CT scan slice | Liver | Slice 28 of 151 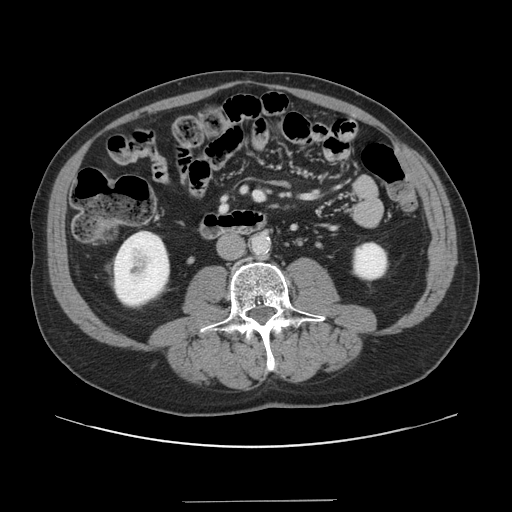
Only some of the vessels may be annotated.
<segmentation>
  <hepatic_vessel>left=254, top=192, right=261, bottom=198</hepatic_vessel>
</segmentation>